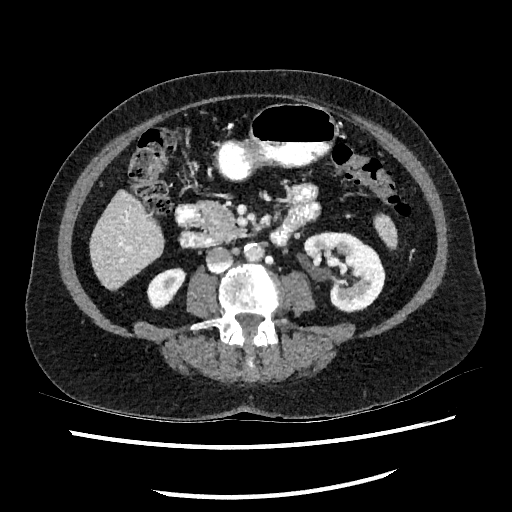 Abdomen, CT
{
  "kidney": [
    "<bbox>148, 269, 184, 306</bbox>",
    "<bbox>305, 233, 384, 310</bbox>"
  ],
  "liver": [
    "<bbox>90, 190, 162, 288</bbox>"
  ]
}